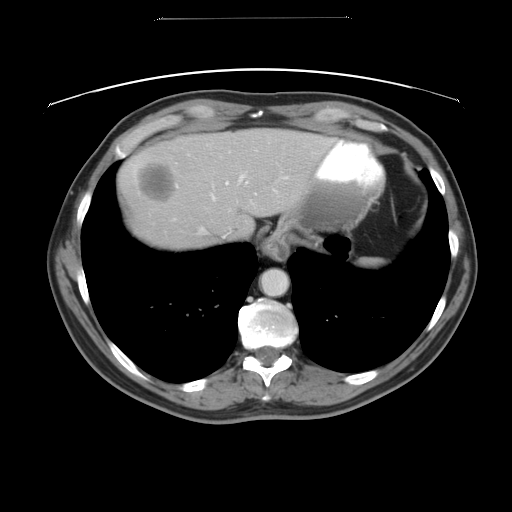

CT slice; Liver
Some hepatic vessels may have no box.
{
  "hepatic_vessel": [
    "bbox=[246, 181, 248, 183]",
    "bbox=[273, 189, 277, 191]",
    "bbox=[255, 192, 256, 194]",
    "bbox=[199, 227, 205, 233]",
    "bbox=[226, 181, 228, 183]",
    "bbox=[224, 234, 226, 236]",
    "bbox=[173, 218, 175, 219]",
    "bbox=[282, 176, 286, 178]"
  ],
  "liver_tumor": [
    "bbox=[134, 160, 178, 203]"
  ]
}